Abdomen; Computed tomography; 512x512 px; Slice 219/427 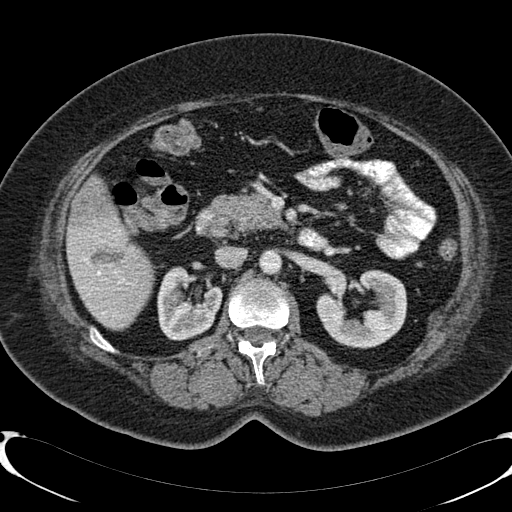

focal liver lesion: l=69, t=178, r=112, b=228; l=91, t=247, r=125, b=265 | kidney: l=155, t=265, r=221, b=339; l=305, t=259, r=406, b=347 | liver: l=66, t=207, r=151, b=329